Liver. Image size 512x512. Computed tomography. 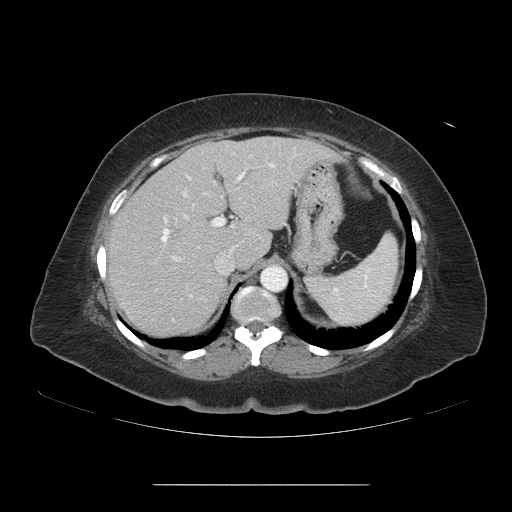 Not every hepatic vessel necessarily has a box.
11 hepatic vessel regions are located at region(211, 217, 224, 226); region(183, 214, 187, 218); region(192, 205, 193, 206); region(268, 164, 272, 166); region(172, 257, 178, 260); region(186, 175, 190, 179); region(163, 216, 167, 223); region(214, 241, 244, 274); region(236, 170, 245, 181); region(161, 227, 169, 243); region(182, 190, 187, 196).